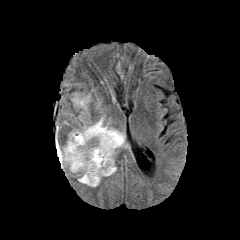
FLAIR MRI.
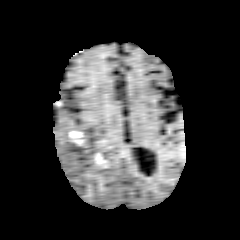
T1-weighted magnetic resonance of the same slice.
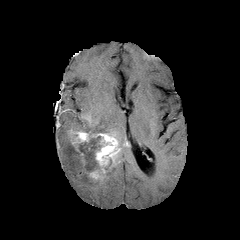
Post-contrast T1-weighted MRI.
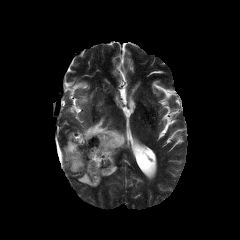
T2-weighted MR image.
Head
<segmentation>
  <edema>l=59, t=132, r=119, b=187; l=70, t=93, r=89, b=110; l=76, t=117, r=125, b=139</edema>
  <enhancing_tumor>l=95, t=132, r=119, b=165; l=72, t=132, r=92, b=143</enhancing_tumor>
</segmentation>